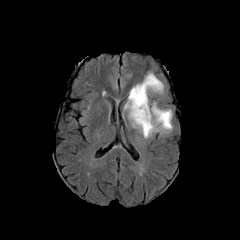
FLAIR MR.
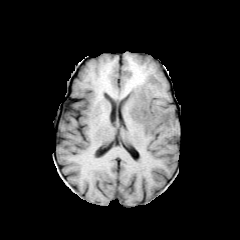
T1-weighted MRI.
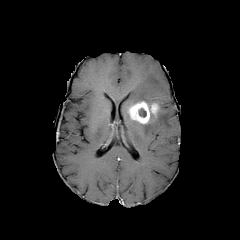
Same slice, post-contrast T1-weighted magnetic resonance.
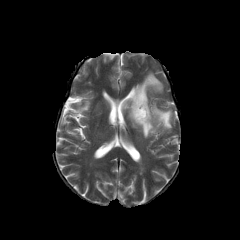
Same slice, T2-weighted MRI.
240x240 px.
non-enhancing_tumor_core:
  - (139, 108, 146, 117)
enhancing_tumor:
  - (124, 101, 159, 124)
edema:
  - (131, 107, 172, 138)
  - (126, 73, 163, 104)